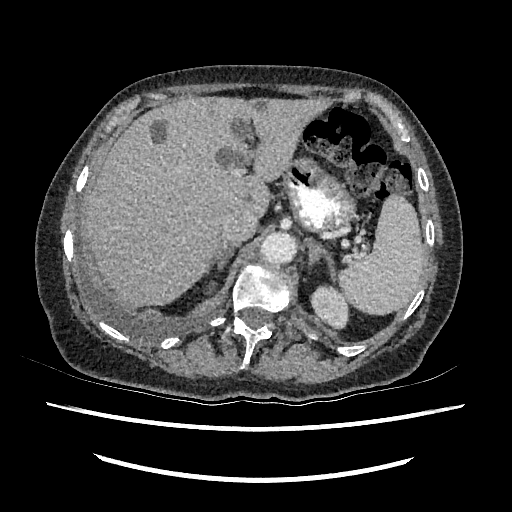
512x512 px. CT image. The liver is at <box>89,98,329,304</box>. The kidney appears at <box>312,287,353,327</box>. 4 hepatic lesion regions are bounded by <box>230,120,250,139</box>, <box>255,101,263,110</box>, <box>216,149,249,169</box>, <box>152,121,165,141</box>.